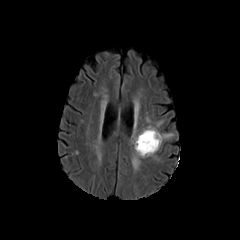
FLAIR MR.
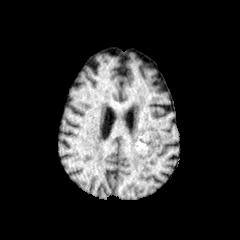
T1-weighted MRI.
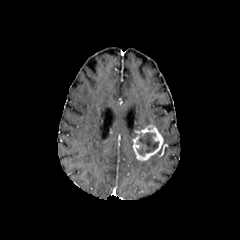
Post-contrast T1-weighted MR.
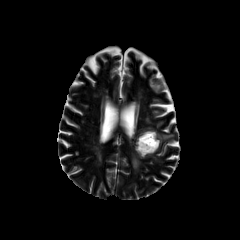
T2-weighted MR image.
Brain, 240x240 px
The non-enhancing tumor core is located at bbox(135, 132, 159, 156). The enhancing tumor is bounded by bbox(132, 123, 163, 160). 2 edema regions are bounded by bbox(162, 133, 173, 142); bbox(131, 150, 141, 172).